CT scan slice.

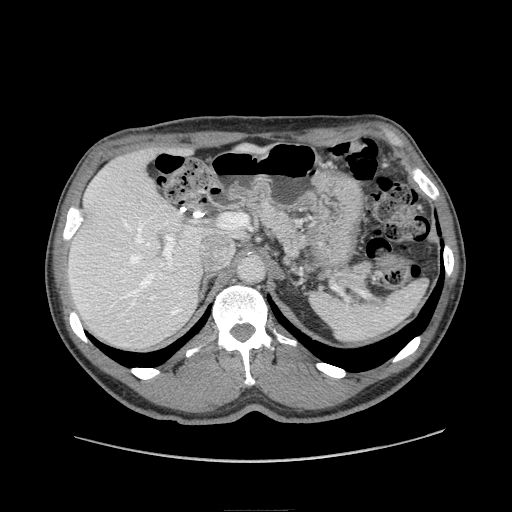 {"pancreas": ["<bbox>258, 201, 313, 257</bbox>"]}